FLAIR MR.
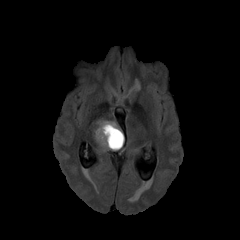
T1-weighted MRI.
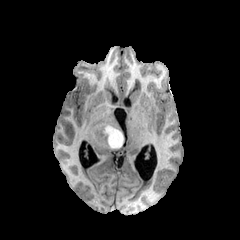
Post-contrast T1-weighted MR image.
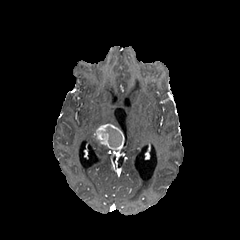
T2-weighted magnetic resonance.
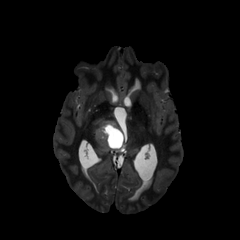
Annotated regions:
* non-enhancing tumor core: [x1=101, y1=125, x2=122, y2=147]
* enhancing tumor: [x1=94, y1=123, x2=125, y2=151]
* edema: [x1=92, y1=119, x2=121, y2=151]